Abdomen | 512x512 px | CT slice 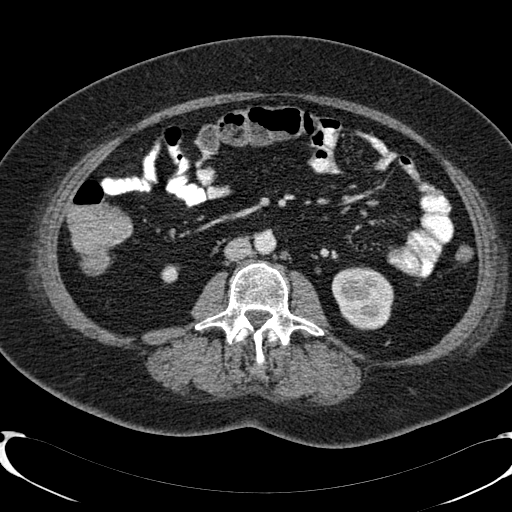

kidney:
  - 163,267,176,281
  - 332,269,392,328